Field of view 700 mm wide, 3.27 mm slice spacing; CT scan slice; Head

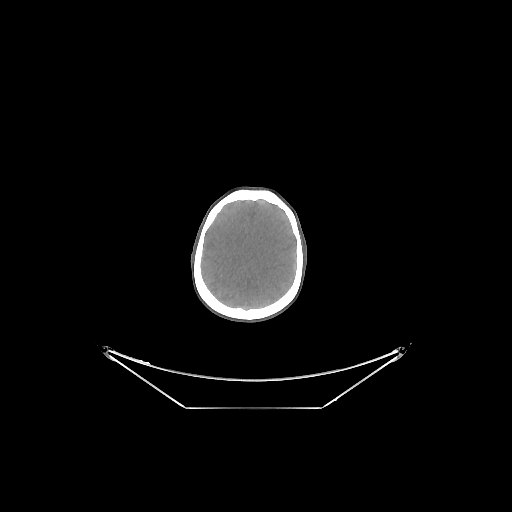
The bone appears at (left=194, top=190, right=302, bottom=319). The brain lies within (left=201, top=199, right=296, bottom=309).